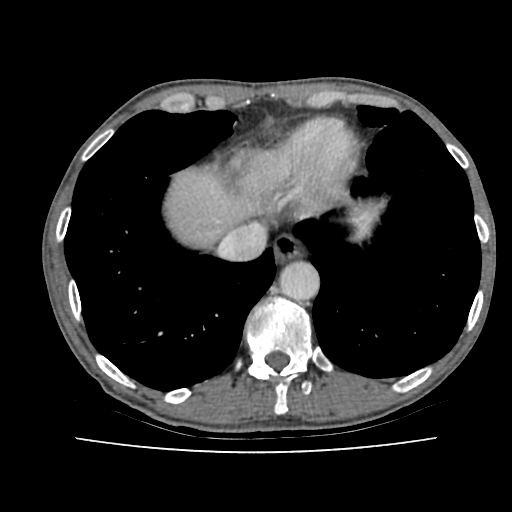 CT image | Image size 512x512
liver: 165,167,302,243; 334,212,371,252